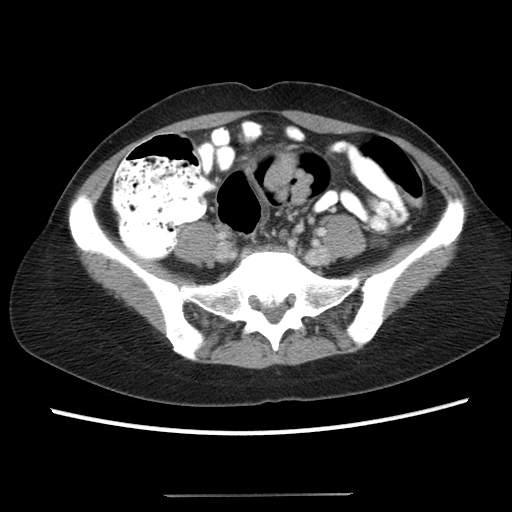
CT slice | 512x512 px
colon_tumor:
  - bbox(264, 153, 312, 205)